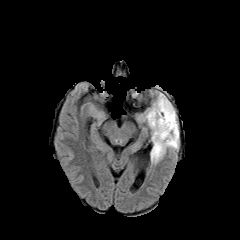
FLAIR magnetic resonance.
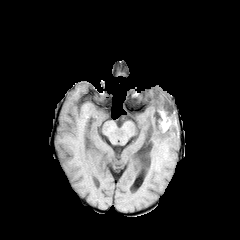
Same slice, T1-weighted magnetic resonance.
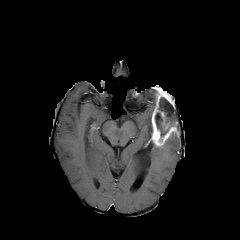
Post-contrast T1-weighted MR image.
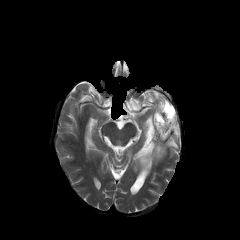
T2-weighted MR.
Brain | 240x240
The enhancing tumor is located at (left=150, top=86, right=178, bottom=146). 2 edema regions are located at (left=139, top=100, right=153, bottom=140), (left=149, top=135, right=179, bottom=166). The non-enhancing tumor core is at (left=155, top=97, right=175, bottom=131).